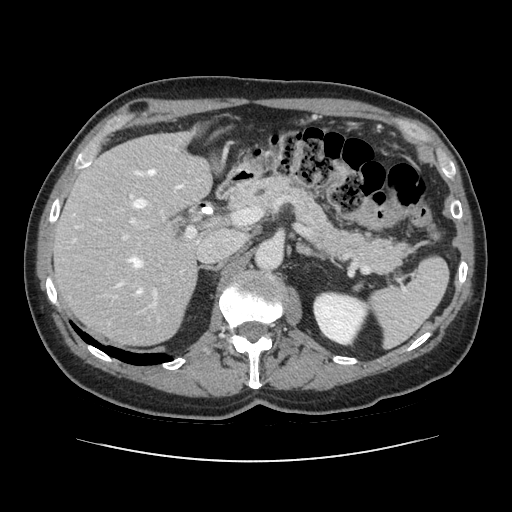 CT, Abdomen
<segmentation>
  <pancreas>{"x1": 231, "y1": 176, "x2": 407, "y2": 271}</pancreas>
</segmentation>